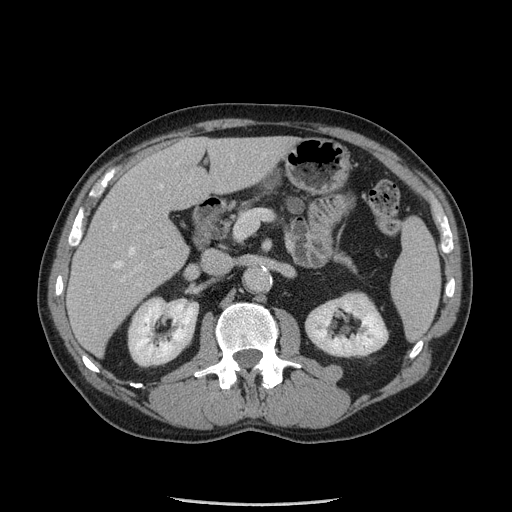 Abdomen, CT, 512x512
- pancreas: [216, 199, 261, 238]
- pancreatic tumor: [285, 196, 304, 214]